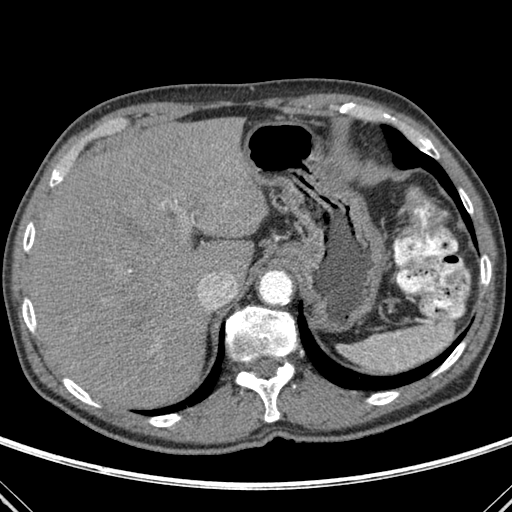
CT image
Segmented structures:
• liver: bbox(27, 116, 267, 408)
• bone: bbox(149, 414, 180, 426); bbox(367, 391, 398, 404); bbox(63, 378, 98, 406); bbox(226, 306, 296, 422); bbox(22, 298, 36, 332); bbox(459, 189, 473, 213); bbox(413, 134, 438, 157); bbox(433, 342, 464, 375); bbox(481, 255, 491, 285); bbox(23, 222, 34, 251); bbox(50, 169, 63, 186)
• lung: bbox(381, 124, 476, 245); bbox(298, 302, 465, 389); bbox(137, 325, 224, 415)